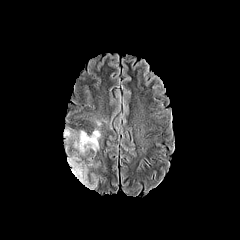
FLAIR MR image.
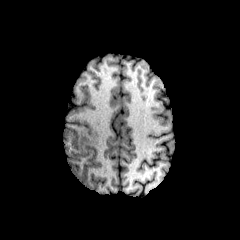
T1-weighted MR.
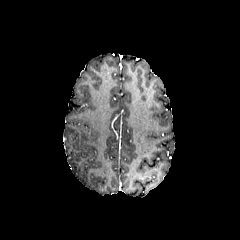
Post-contrast T1-weighted MR image.
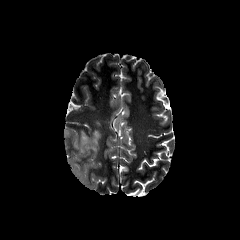
T2-weighted magnetic resonance.
240x240; Head
edema: 64,129,101,155; 67,156,88,186